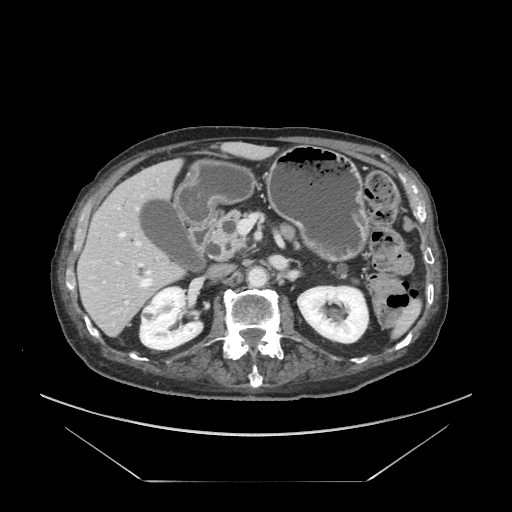

CT
Pancreas: left=213, top=211, right=243, bottom=258; left=338, top=265, right=347, bottom=274.